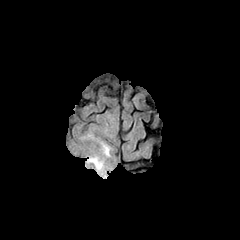
FLAIR magnetic resonance.
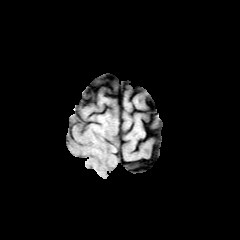
T1-weighted MR.
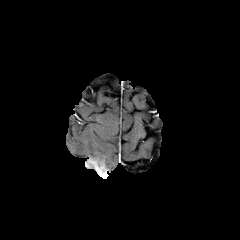
Post-contrast T1-weighted magnetic resonance of the same slice.
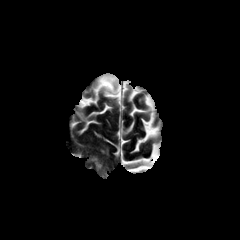
T2-weighted MRI of the same slice.
Edema = 82, 132, 113, 170.
Enhancing tumor = 87, 152, 106, 178.